FLAIR MRI.
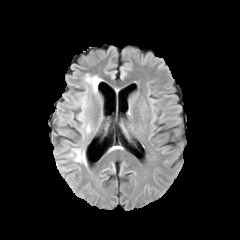
T1-weighted MRI.
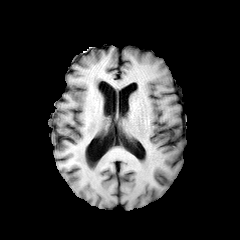
Post-contrast T1-weighted MR.
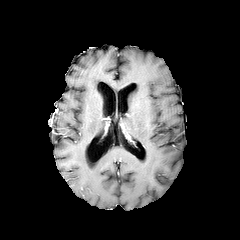
T2-weighted magnetic resonance.
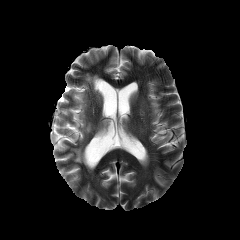
Head | 240x240
Edema: bounding box (70, 85, 91, 140), (85, 74, 102, 94), (68, 146, 86, 164).